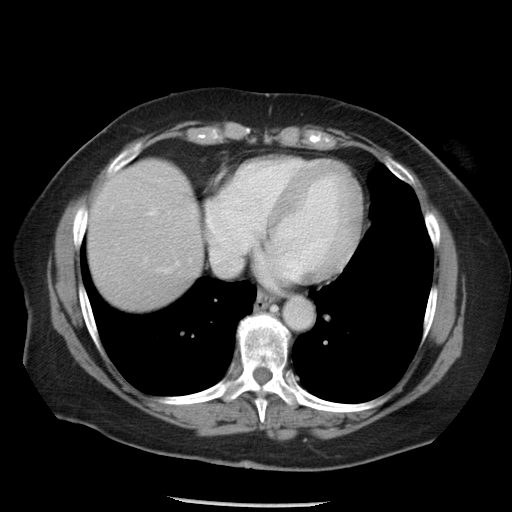 CT
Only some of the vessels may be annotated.
7 hepatic vessel regions appear at box=[177, 196, 180, 200]; box=[189, 259, 190, 261]; box=[111, 206, 112, 208]; box=[156, 267, 171, 272]; box=[175, 261, 178, 265]; box=[148, 207, 156, 214]; box=[143, 257, 147, 261].